Computed tomography. Liver. 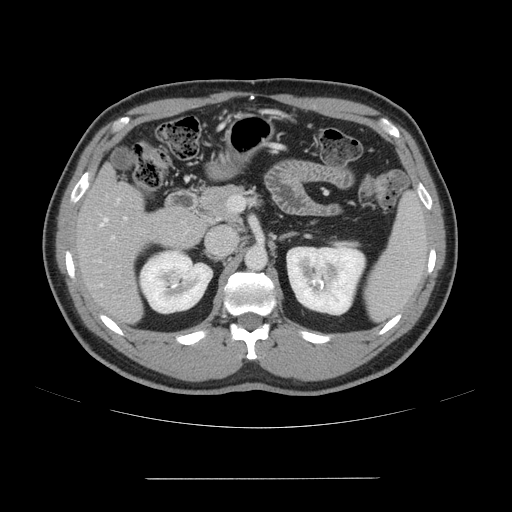
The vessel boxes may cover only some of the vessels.
Hepatic vessel = 100:218:106:225, 117:198:119:201, 97:260:100:261, 124:217:126:219, 111:236:114:239.